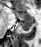
MR | Medial temporal lobe
Anterior hippocampus: bbox(14, 11, 33, 19).
Posterior hippocampus: bbox(19, 20, 32, 30).